Slice 122/174; CT image; Liver; Field of view 472 mm wide, 1.50 mm slice spacing

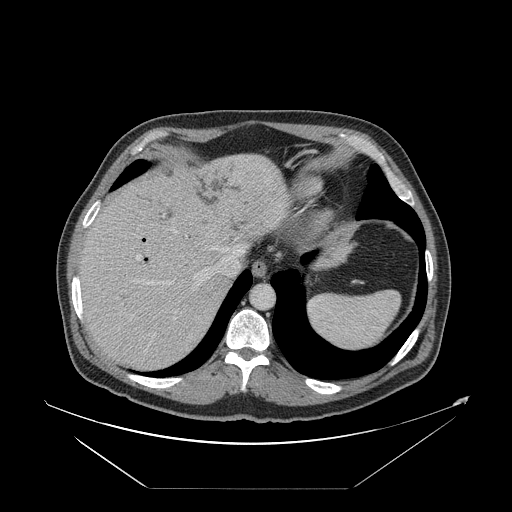 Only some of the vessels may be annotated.
Hepatic vessel at x1=116 y1=297 x2=118 y2=300, x1=167 y1=229 x2=177 y2=233, x1=133 y1=279 x2=173 y2=284, x1=136 y1=255 x2=141 y2=260, x1=194 y1=244 x2=248 y2=286, x1=173 y1=318 x2=175 y2=319.